34x49, MRI slice, Slice 15 of 30, Medial temporal lobe

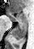 The posterior hippocampus lies within 11 23 28 39. The anterior hippocampus lies within 8 10 27 23.